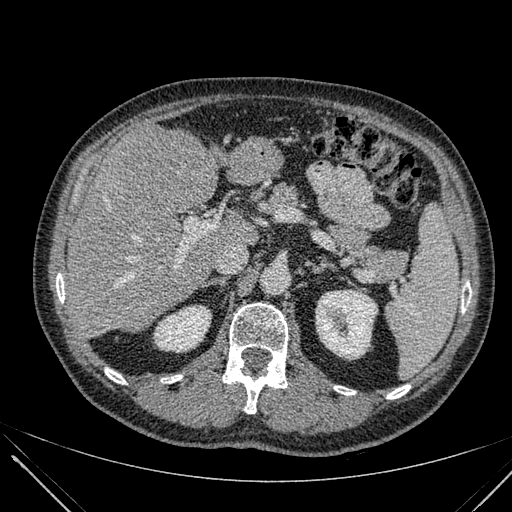 CT.
kidney: (316,290,377,358), (154,306,210,351) | liver: (67,126,258,336), (219,140,277,184)